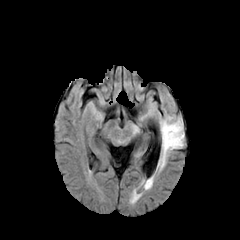
FLAIR MR image.
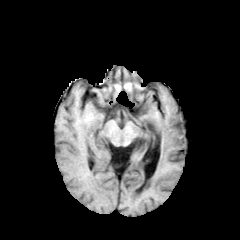
T1-weighted magnetic resonance of the same slice.
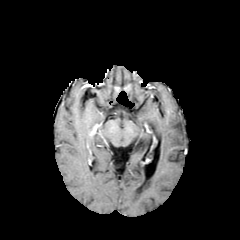
Post-contrast T1-weighted magnetic resonance.
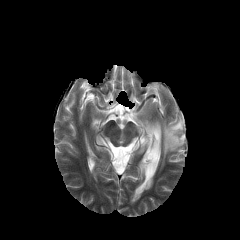
T2-weighted MR of the same slice.
Image size 240x240
3 edema regions appear at (141,176,153,189), (131,188,141,202), (158,115,184,169).